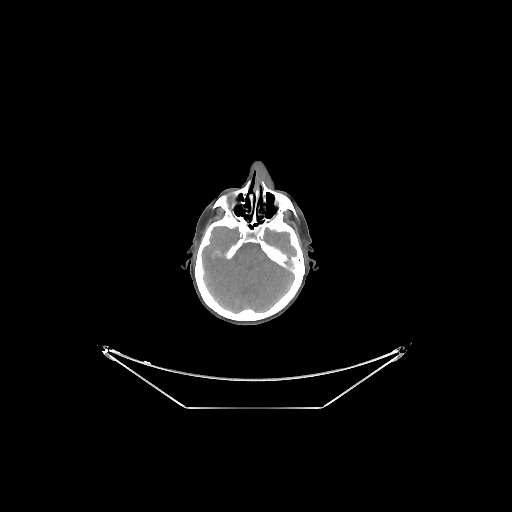 CT scan slice. Head. brain:
  - [201, 226, 296, 312]
bone:
  - [195, 183, 304, 320]
  - [229, 181, 249, 194]